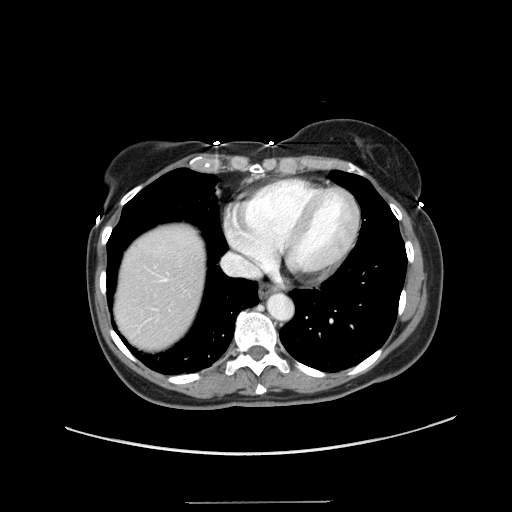

Abdomen, CT scan slice
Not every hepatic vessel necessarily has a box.
• hepatic vessel: x1=162 y1=278 x2=166 y2=280